Field of view 240x240 mm, Slice index 71, 240x240
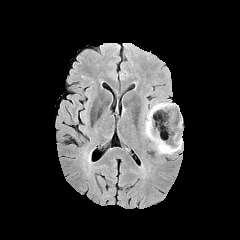
FLAIR MRI.
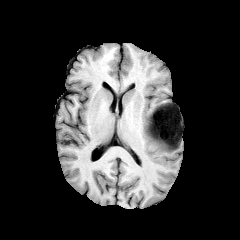
T1-weighted MRI of the same slice.
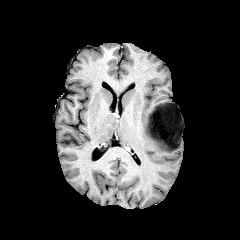
Post-contrast T1-weighted magnetic resonance of the same slice.
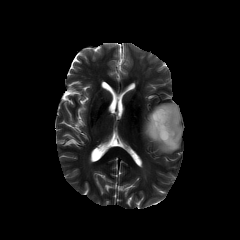
Same slice, T2-weighted MRI.
* non-enhancing tumor core: region(158, 105, 179, 149)
* edema: region(144, 102, 182, 154)